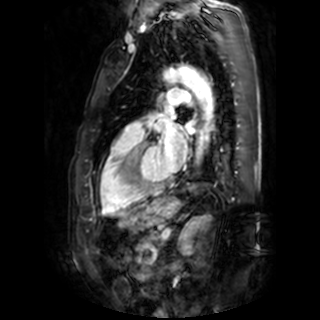

MRI
Left atrium: bounding box 158 127 187 172.